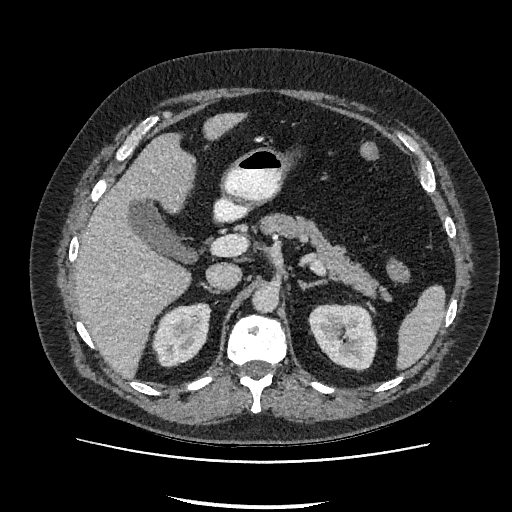 Liver | CT
Kidney at {"x1": 154, "y1": 304, "x2": 209, "y2": 365}, {"x1": 310, "y1": 306, "x2": 375, "y2": 368}.
Liver at {"x1": 77, "y1": 133, "x2": 195, "y2": 377}, {"x1": 206, "y1": 113, "x2": 243, "y2": 139}.